CT scan slice | Slice index 43 | Image width 320 mm | 512x512 px
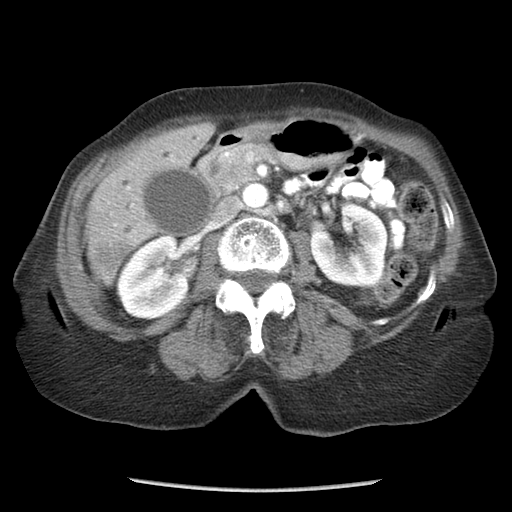
The pancreatic tumor is located at box(218, 162, 246, 187). The pancreas lies within box(206, 143, 264, 192).